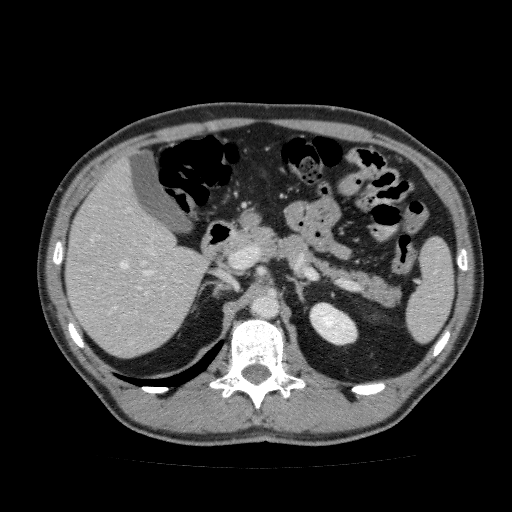 CT
The liver is located at (64, 156, 208, 357). The kidney lies within (310, 303, 356, 344).